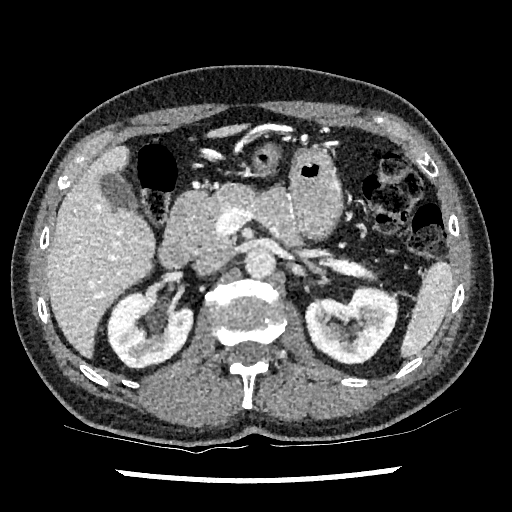
CT image.
kidney:
  - [108,292,191,367]
  - [306,289,396,362]
liver:
  - [47,147,154,357]
  - [207,124,249,137]